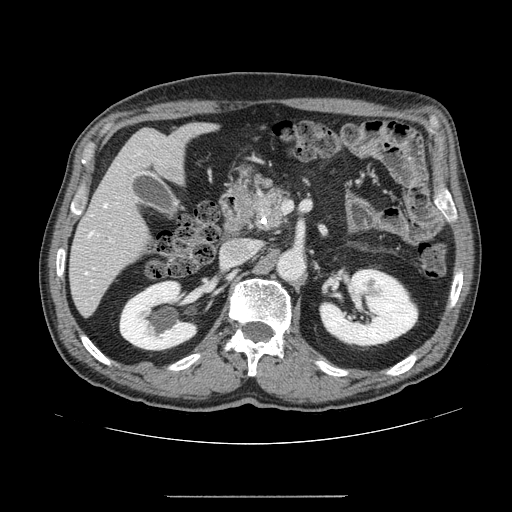
CT image
Findings:
- pancreas: [248, 185, 292, 234]